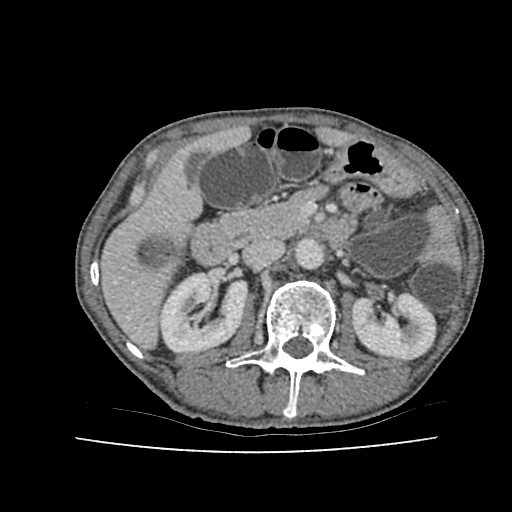
Image size 512x512, Abdomen, CT slice

Liver = region(326, 132, 347, 143); region(200, 131, 246, 150); region(101, 158, 198, 344).
Kidney = region(161, 274, 246, 351); region(353, 295, 434, 358).